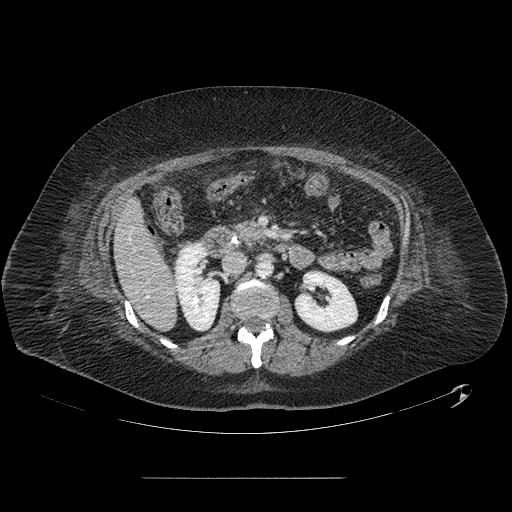

Image size 512x512; CT image
Pancreatic tumor — (238,224,262,238).
Pancreas — (235,221,265,244).